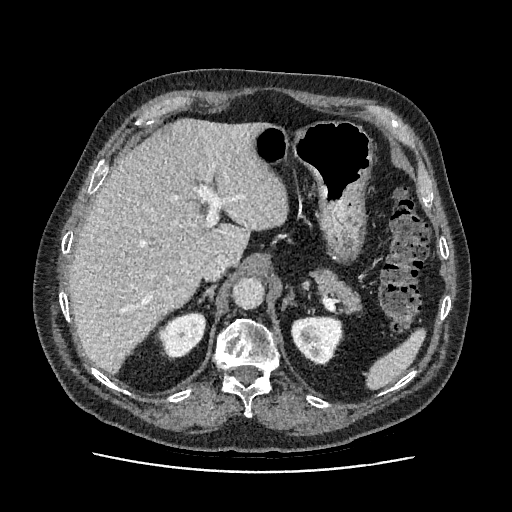

512x512 px. Liver. CT scan slice.

The liver is bounded by bbox(69, 118, 287, 374). 2 kidney regions are bounded by bbox(292, 318, 340, 362); bbox(161, 314, 204, 356).